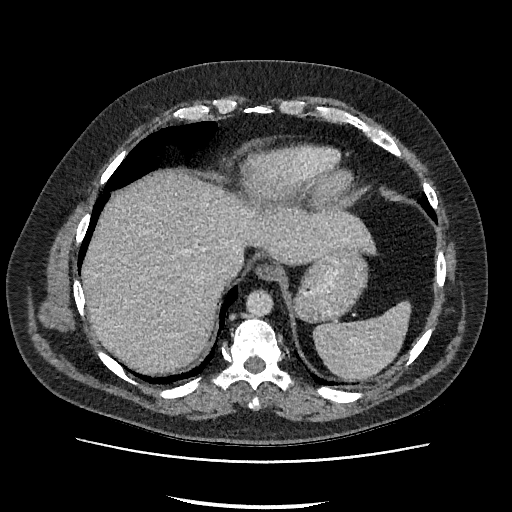 CT scan slice
The liver is bounded by 84 175 374 372.